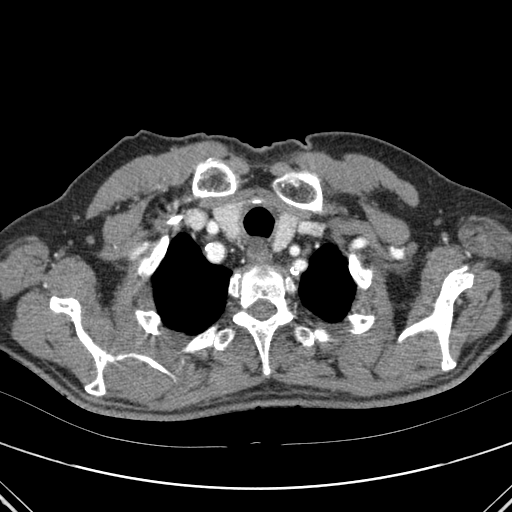
512x512 px. CT slice.

bone: x1=159, y1=215, x2=183, y2=232; x1=135, y1=310, x2=160, y2=334; x1=183, y1=327, x2=233, y2=351; x1=229, y1=266, x2=294, y2=374; x1=349, y1=253, x2=372, y2=289; x1=50, y1=296, x2=113, y2=395; x1=192, y1=160, x2=236, y2=197; x1=398, y1=266, x2=473, y2=370; x1=137, y1=235, x2=168, y2=275; x1=276, y1=172, x2=322, y2=212; x1=290, y1=268, x2=298, y2=275; x1=295, y1=327, x2=330, y2=346; x1=134, y1=354, x2=168, y2=374; x1=348, y1=314, x2=374, y2=333 | lung: x1=152, y1=233, x2=231, y2=334; x1=299, y1=243, x2=355, y2=322